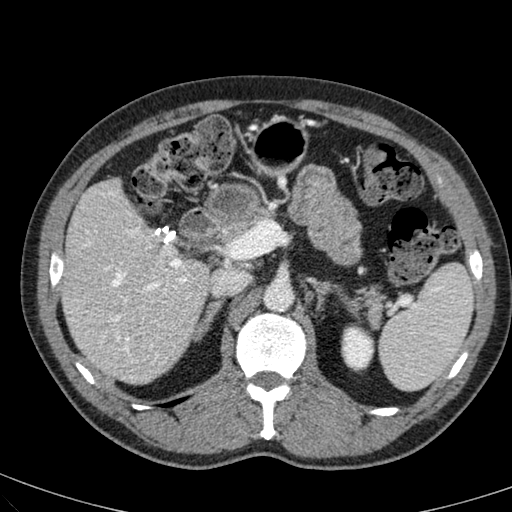 Abdomen. CT slice.

Kidney at 344,329,372,366.
Liver at 62,181,209,382.